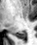

MRI
posterior hippocampus: box=[15, 32, 25, 39]